Computed tomography | Field of view 324x324 mm | 512x512 | Slice 80 of 99 | Abdomen

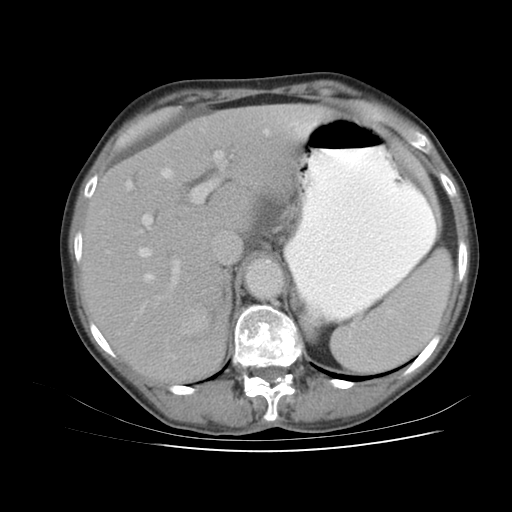
Segmented structures:
• spleen: rect(333, 254, 451, 374)